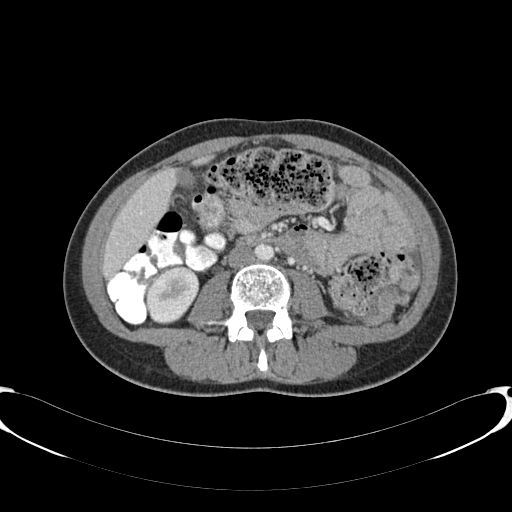

512x512 px, CT slice
Segmented structures:
- liver: region(193, 156, 211, 165); region(102, 169, 176, 278)
- kidney: region(148, 268, 197, 321)